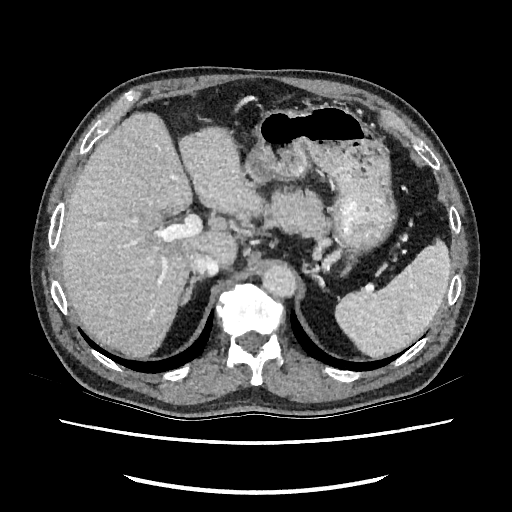
CT slice
liver:
  - box=[179, 128, 261, 213]
  - box=[62, 114, 234, 356]
liver_lesion:
  - box=[160, 208, 173, 219]